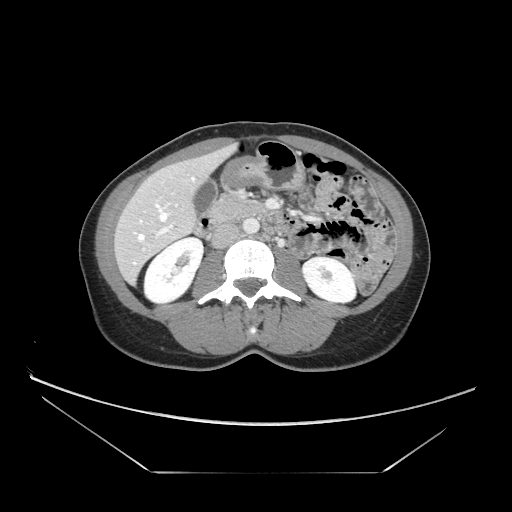
Computed tomography; 512x512 px
Segmented structures:
* pancreas: left=212, top=194, right=261, bottom=222